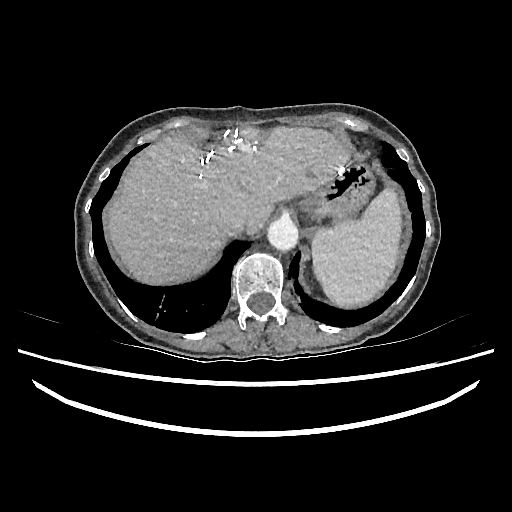 Liver. Computed tomography.
• liver: box=[110, 127, 347, 282]
• focal liver lesion: box=[305, 169, 314, 176]